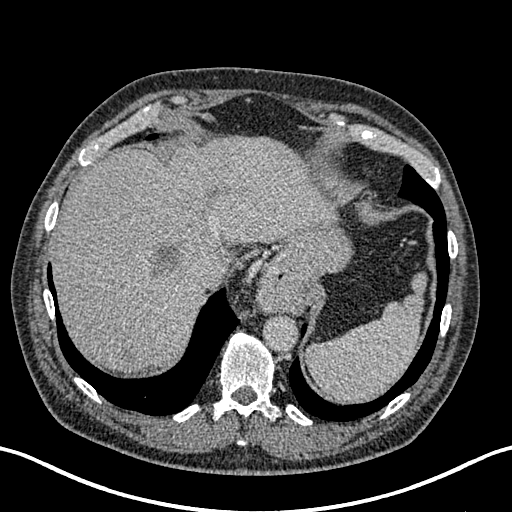

Liver; CT slice
The liver is at (53, 136, 334, 370). 5 liver lesion regions are located at (180, 200, 189, 209), (192, 201, 208, 222), (117, 347, 135, 365), (148, 240, 189, 278), (206, 186, 221, 200).